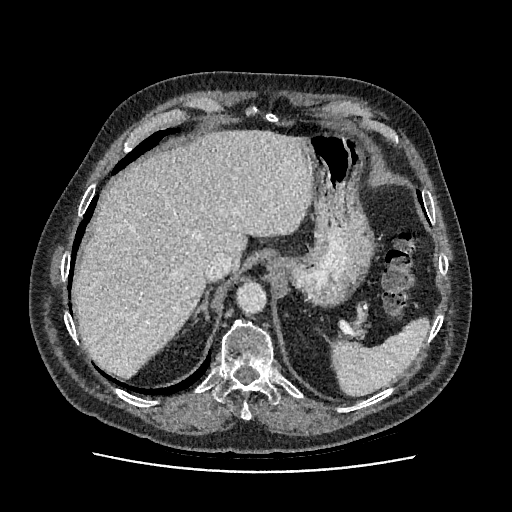
CT slice | Abdomen

The liver lies within box=[74, 131, 310, 378].